Computed tomography. Slice 11/30. Image width 328 mm.
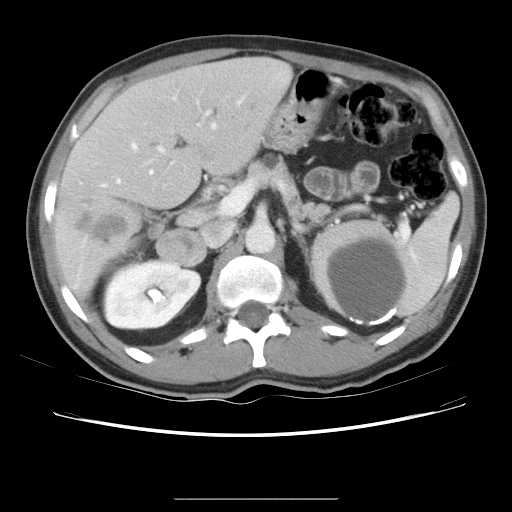

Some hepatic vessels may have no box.
Segmented structures:
* liver tumor: left=72, top=209, right=129, bottom=244
* hepatic vessel: left=116, top=177, right=120, bottom=182; left=222, top=201, right=245, bottom=213; left=131, top=142, right=136, bottom=148; left=172, top=96, right=176, bottom=99; left=237, top=95, right=245, bottom=104; left=158, top=146, right=164, bottom=152; left=205, top=110, right=210, bottom=114; left=101, top=183, right=105, bottom=186; left=197, top=123, right=201, bottom=126; left=84, top=238, right=85, bottom=240; left=211, top=122, right=216, bottom=128; left=150, top=170, right=153, bottom=173